CT image, Image size 512x512

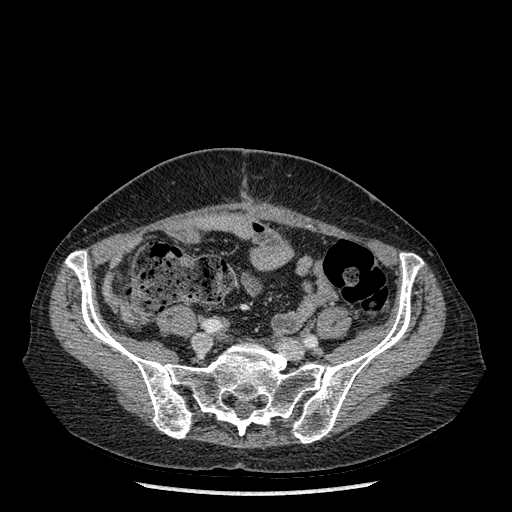 * bone: <bbox>65, 250, 423, 443</bbox>